CT image | Slice 503/871 | 512x512 px | Abdomen

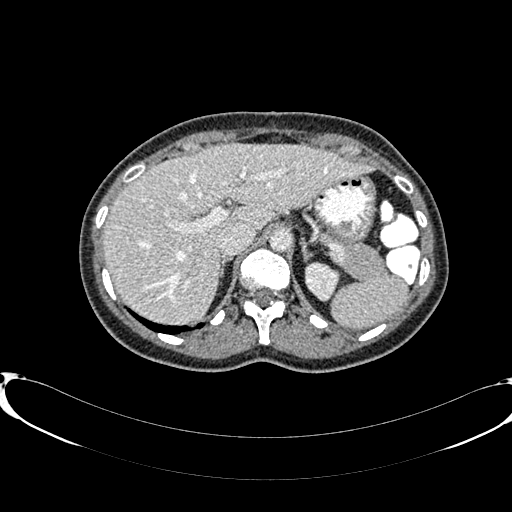 The liver appears at left=103, top=144, right=373, bottom=323. The kidney lies within left=306, top=264, right=336, bottom=297.